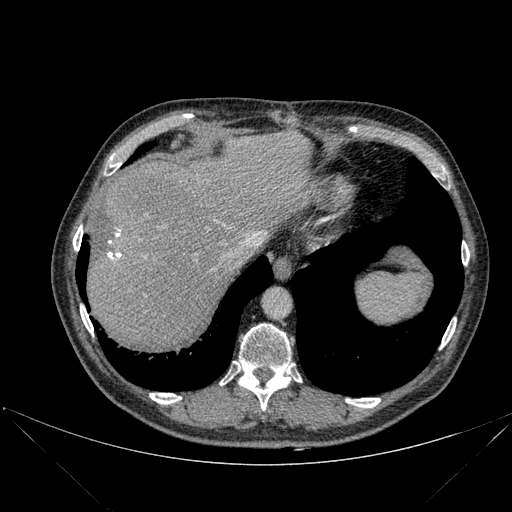
Computed tomography.

Bone: bounding box [234,324,300,410], [346,398,380,407], [80,305,93,336], [149,393,181,404], [440,323,455,348], [462,241,469,265], [73,225,82,250], [109,155,121,173].
Liver: bounding box [87,132,310,351].
Lung: bounding box [126,142,154,164], [76,235,89,305], [291,157,463,396], [97,256,273,391].